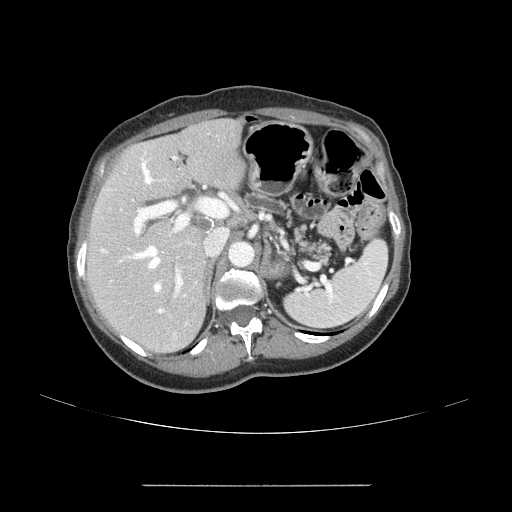 CT; Abdomen

pancreas:
  - 245:195:328:265